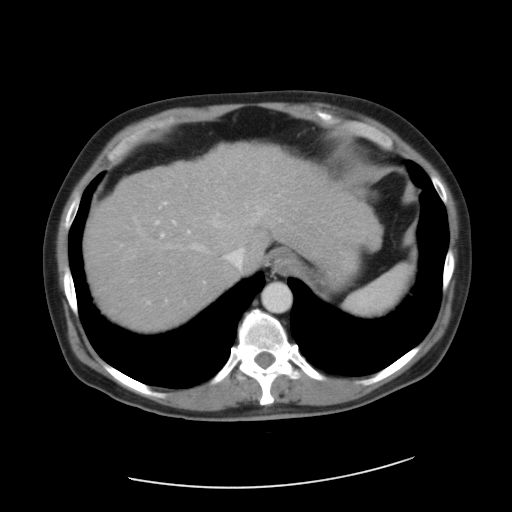
CT image
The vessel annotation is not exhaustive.
8 hepatic vessel regions are bounded by box(156, 220, 159, 223); box(187, 230, 190, 233); box(208, 213, 221, 227); box(190, 244, 204, 250); box(159, 201, 166, 207); box(173, 221, 174, 223); box(225, 249, 243, 268); box(161, 233, 164, 237).